CT. Field of view 432x432 mm. 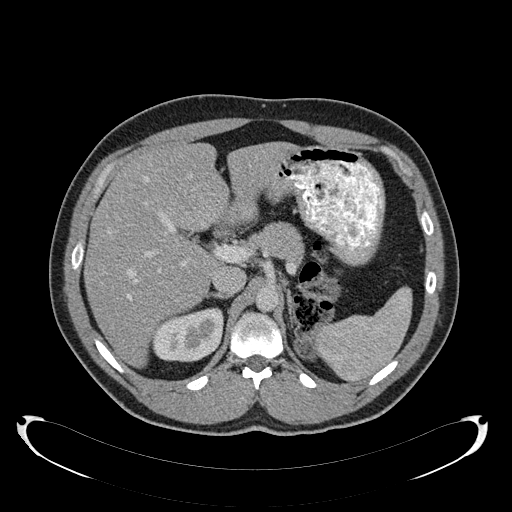

kidney: [150,309,222,360] | liver: [228,142,296,207], [85,144,228,366]